FLAIR MR image.
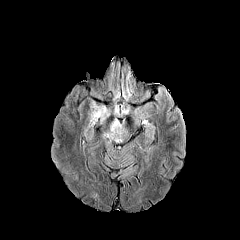
T1-weighted magnetic resonance.
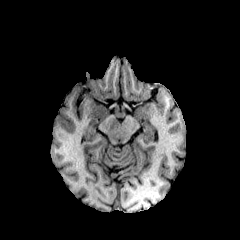
Post-contrast T1-weighted MR.
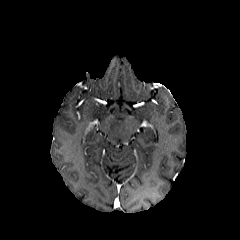
T2-weighted MRI.
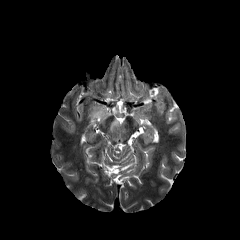
Edema — 91 102 106 121.